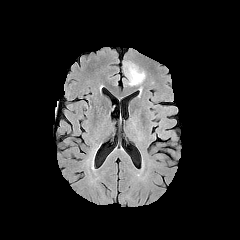
FLAIR MR image.
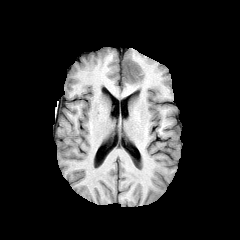
Same slice, T1-weighted MR.
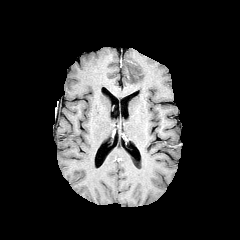
Post-contrast T1-weighted MR image.
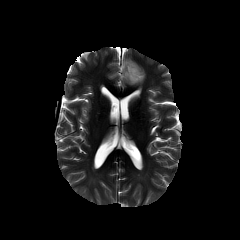
T2-weighted MR of the same slice.
edema: 124,65,145,85 | non-enhancing tumor core: 124,61,135,77